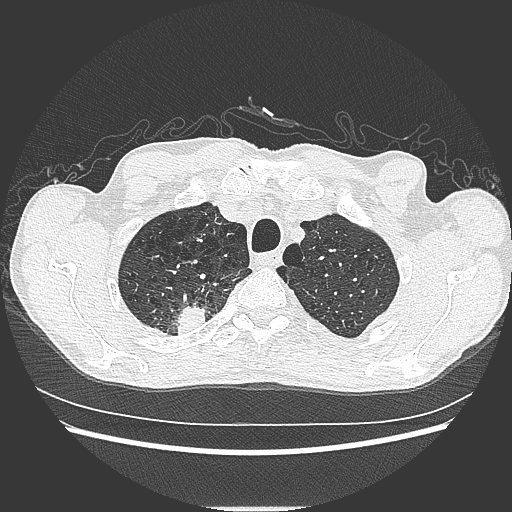 CT slice
The lung tumor lies within x1=170, y1=299, x2=211, y2=335.